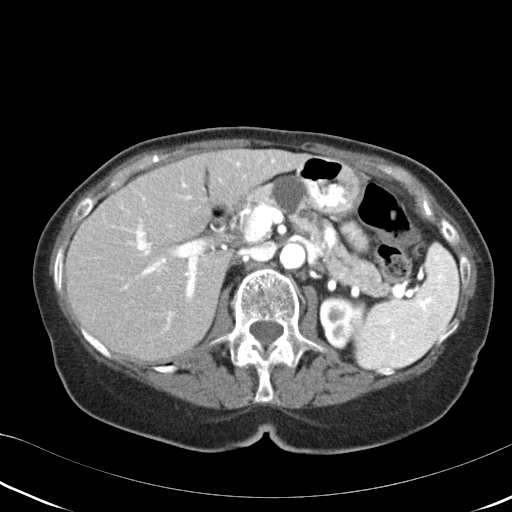

Abdomen | CT scan slice | 512x512

The pancreas is located at l=220, t=182, r=391, b=296. The pancreatic tumor appears at l=273, t=176, r=307, b=213.